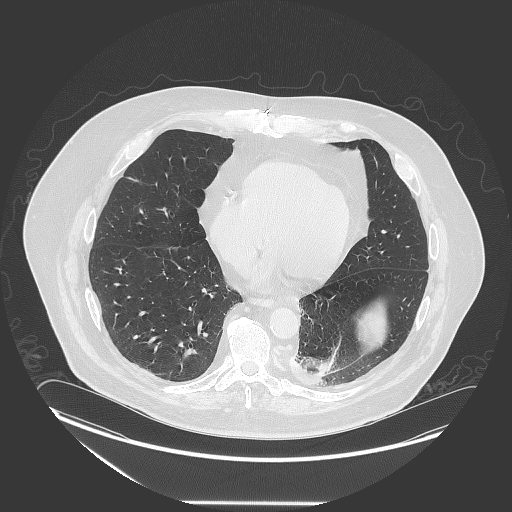
CT image
Lung tumor — x1=289, y1=335, x2=342, y2=386.